Field of view 240x240 mm | Brain
FLAIR MR image.
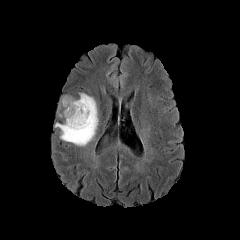
T1-weighted magnetic resonance.
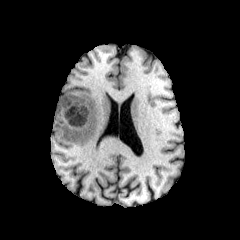
Post-contrast T1-weighted magnetic resonance.
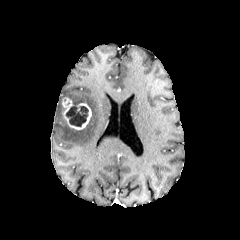
T2-weighted MR image.
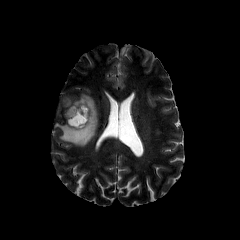
The edema is bounded by box=[55, 92, 98, 146]. The non-enhancing tumor core is located at box=[65, 106, 88, 127]. The enhancing tumor is at box=[61, 96, 91, 129].